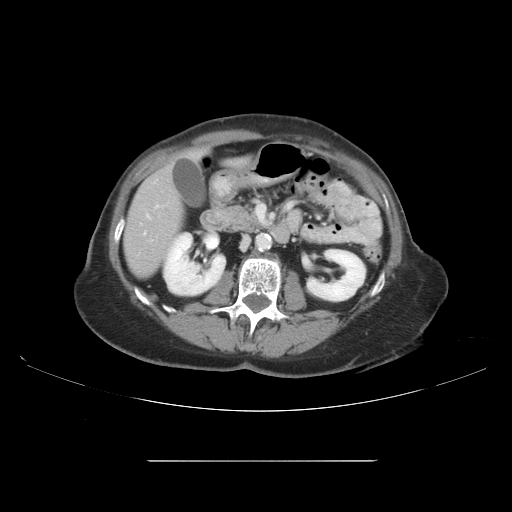

CT. 512x512 px.
The pancreas is at box(215, 205, 262, 233).